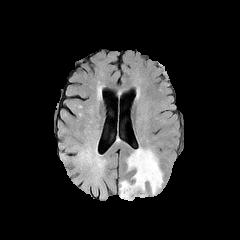
FLAIR MR.
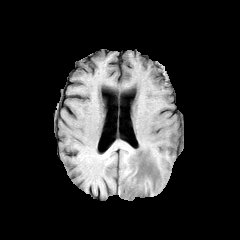
T1-weighted MRI.
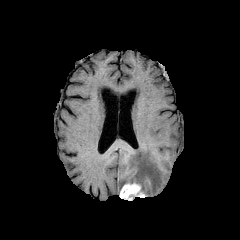
Post-contrast T1-weighted magnetic resonance.
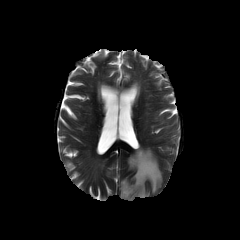
T2-weighted MRI.
240x240 px | Head
<segmentation>
  <enhancing_tumor>{"x1": 120, "y1": 182, "x2": 146, "y2": 200}</enhancing_tumor>
  <edema>{"x1": 127, "y1": 147, "x2": 162, "y2": 194}</edema>
</segmentation>